Brain. Image size 240x240.
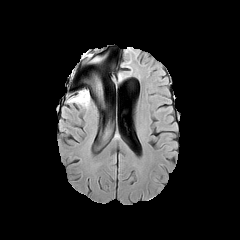
FLAIR magnetic resonance.
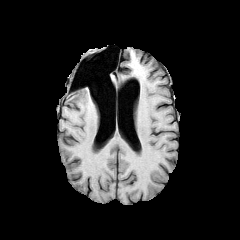
T1-weighted MRI.
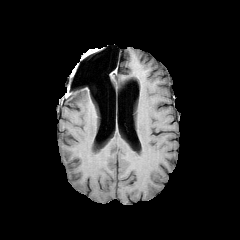
Post-contrast T1-weighted MR image.
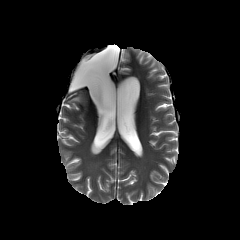
Same slice, T2-weighted MRI.
3 edema regions are located at (92,76,99,91), (68,92,89,109), (85,55,101,63).